Slice 28 of 49; Image size 512x512; Computed tomography; Liver 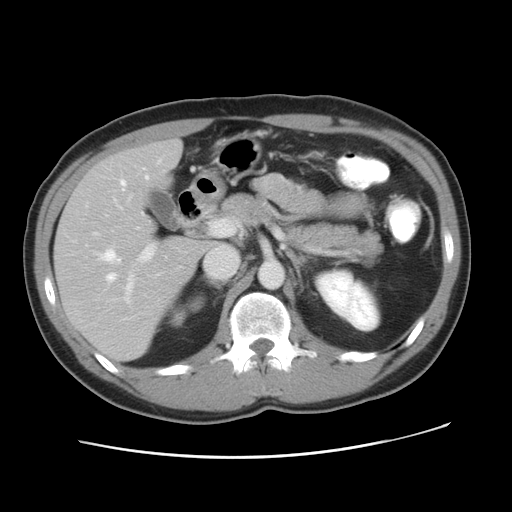

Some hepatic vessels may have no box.
<segmentation>
  <hepatic_vessel>region(120, 179, 125, 190); region(136, 226, 138, 228); region(94, 246, 121, 263); region(157, 159, 159, 162); region(143, 167, 148, 178); region(105, 272, 117, 283); region(72, 240, 73, 241); region(123, 272, 134, 304); region(137, 244, 155, 263)</hepatic_vessel>
</segmentation>